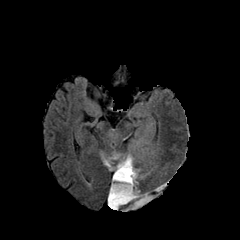
FLAIR MR image.
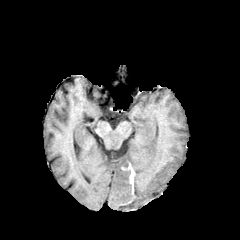
T1-weighted MR image.
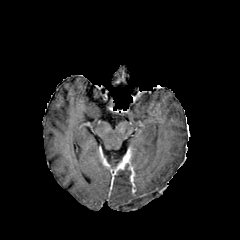
Same slice, post-contrast T1-weighted MR.
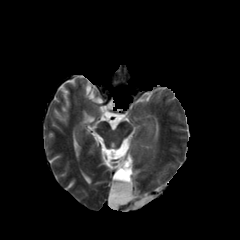
T2-weighted magnetic resonance of the same slice.
Image size 240x240. Head.
Annotated regions:
* enhancing tumor: region(112, 148, 134, 185)
* edema: region(108, 154, 161, 211)
* non-enhancing tumor core: region(114, 164, 131, 183); region(104, 148, 127, 163)